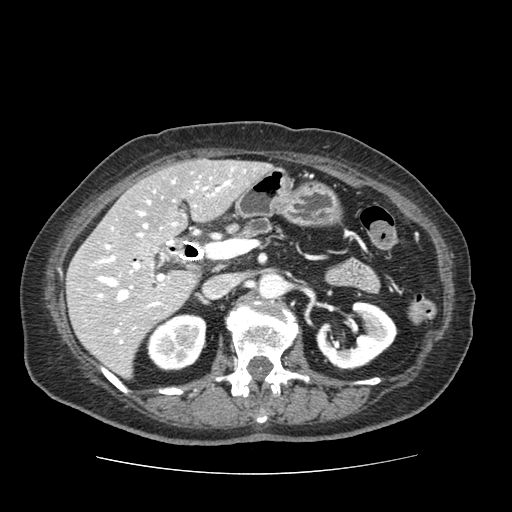
CT scan slice.
Findings:
* pancreas: rect(241, 218, 272, 236)